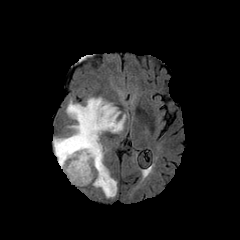
FLAIR magnetic resonance.
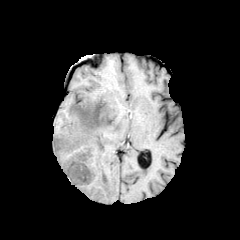
T1-weighted MRI.
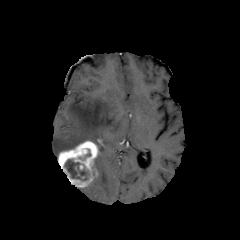
Post-contrast T1-weighted MRI.
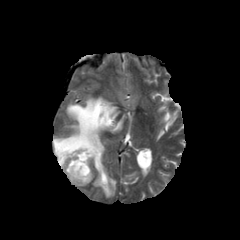
T2-weighted MRI.
Brain
The edema is at (left=53, top=96, right=126, bottom=198). The enhancing tumor appears at (left=58, top=141, right=97, bottom=187). The non-enhancing tumor core lies within (left=65, top=159, right=79, bottom=178).